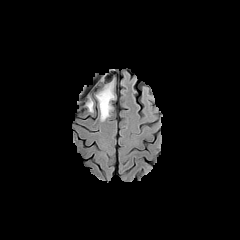
FLAIR MR.
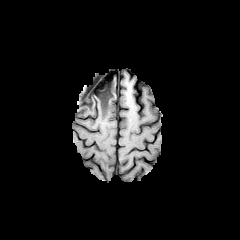
Same slice, T1-weighted magnetic resonance.
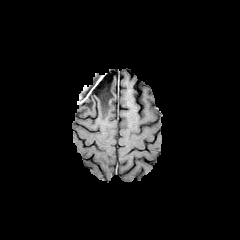
Post-contrast T1-weighted MR image.
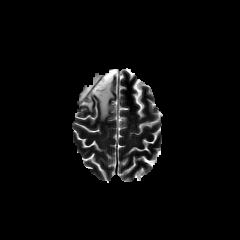
T2-weighted magnetic resonance.
Image size 240x240, Brain
2 edema regions are located at bbox=[95, 76, 104, 89]; bbox=[87, 80, 114, 121]. 2 non-enhancing tumor core regions appear at bbox=[84, 92, 92, 106]; bbox=[94, 81, 111, 117].